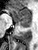

Hippocampus, Image size 38x50, Magnetic resonance
{"posterior_hippocampus": ["rect(16, 23, 30, 27)"], "anterior_hippocampus": ["rect(5, 7, 31, 22)"]}